Brain
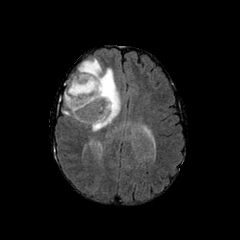
FLAIR MRI.
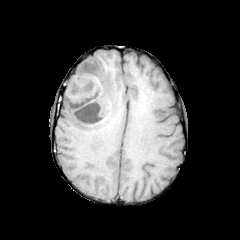
Same slice, T1-weighted magnetic resonance.
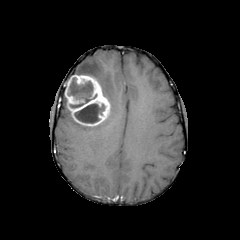
Post-contrast T1-weighted MR image.
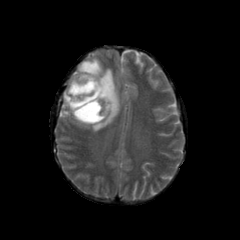
Same slice, T2-weighted magnetic resonance.
Edema: 62:97:71:116, 77:59:120:131.
Non-enhancing tumor core: 69:77:96:107, 75:103:105:123.
Enhancing tumor: 64:75:110:125.